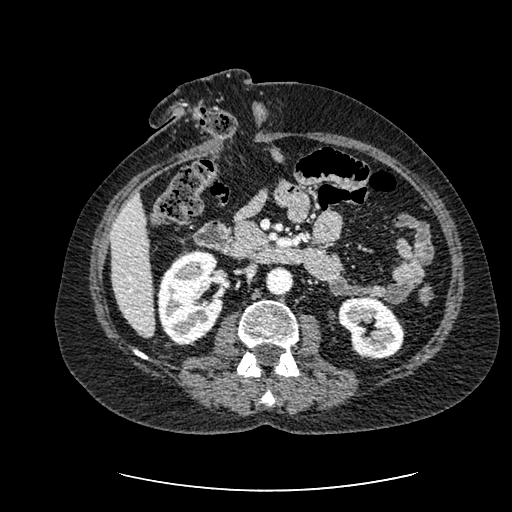 CT image

Kidney at [339,298,403,357], [158,252,221,343].
Liver at [111,191,154,336].